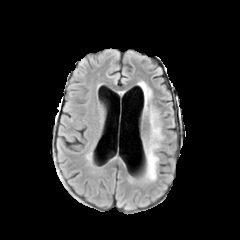
FLAIR magnetic resonance.
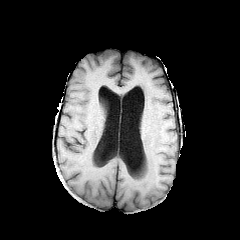
T1-weighted MR image.
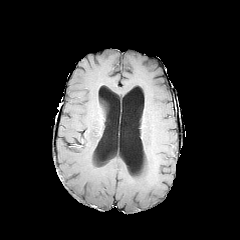
Same slice, post-contrast T1-weighted MR.
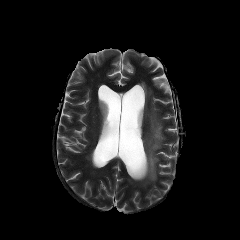
T2-weighted MR image.
240x240 px, Brain
{
  "edema": [
    "[141,82,151,97]",
    "[143,109,162,181]"
  ]
}